512x512 px, Slice 521 of 908, Abdomen, CT slice
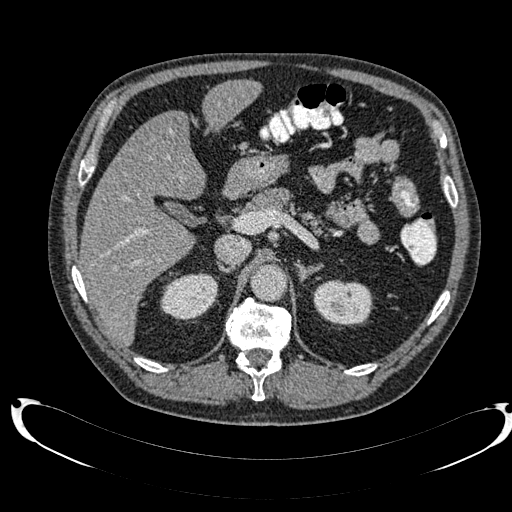
kidney: <box>314,280,372,324</box>, <box>161,273,217,319</box> | liver: <box>204,80,260,130</box>, <box>80,111,204,344</box> | focal liver lesion: <box>149,112,185,143</box>